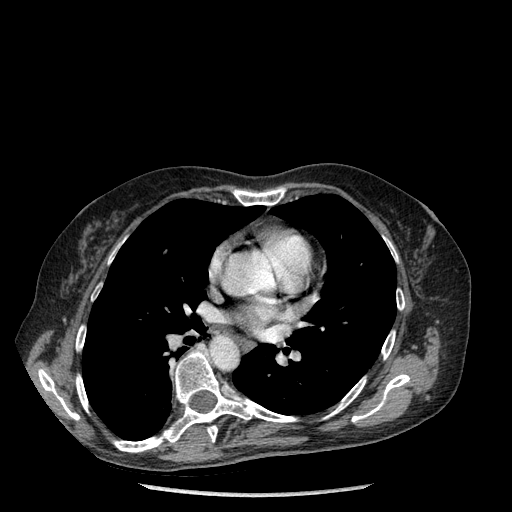
CT image
bone:
  - (38, 369, 79, 420)
  - (325, 376, 366, 418)
  - (76, 375, 88, 412)
  - (383, 236, 398, 262)
  - (351, 373, 409, 422)
  - (113, 349, 296, 452)
  - (396, 288, 404, 310)
  - (233, 187, 285, 205)
  - (108, 239, 124, 264)
  - (207, 425, 217, 442)
  - (381, 330, 395, 359)
  - (76, 325, 85, 350)
lung:
  - (232, 194, 396, 414)
  - (82, 199, 263, 440)